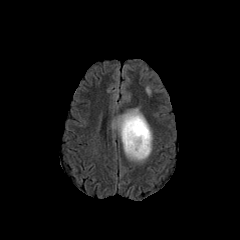
FLAIR MR.
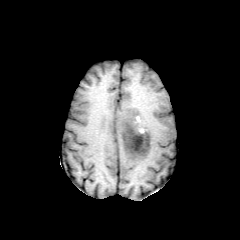
T1-weighted MRI.
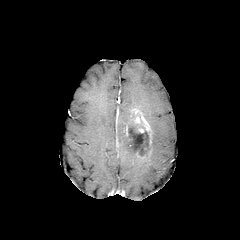
Post-contrast T1-weighted MRI.
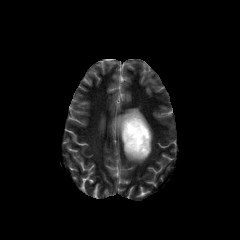
Same slice, T2-weighted MRI.
Head; Image size 240x240
The enhancing tumor appears at x1=123, y1=109, x2=151, y2=144. The edema is at x1=111, y1=108, x2=153, y2=162. The non-enhancing tumor core is at x1=122, y1=123, x2=150, y2=156.